CT.

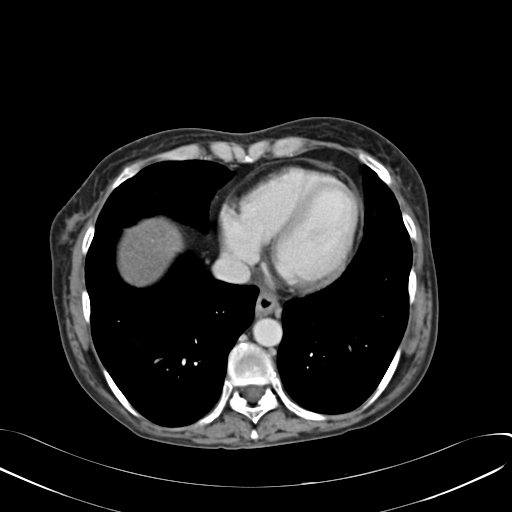 Liver: bounding box bbox=[119, 222, 175, 286].